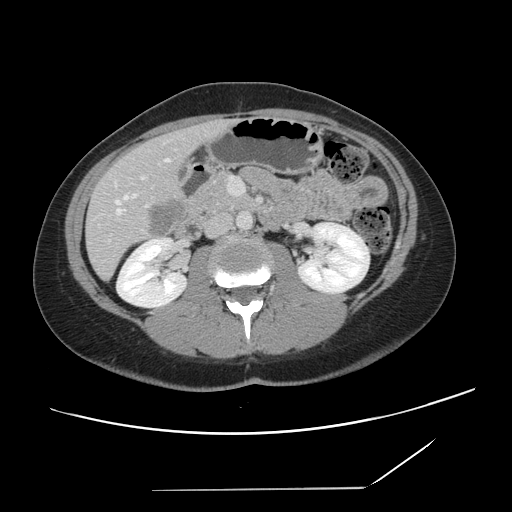
CT scan slice
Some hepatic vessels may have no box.
liver tumor: x1=148, y1=201, x2=182, y2=235 | hepatic vessel: x1=165, y1=159, x2=169, y2=162; x1=145, y1=204, x2=147, y2=206; x1=108, y1=240, x2=110, y2=241; x1=124, y1=194, x2=136, y2=199; x1=116, y1=201, x2=124, y2=214; x1=141, y1=177, x2=143, y2=179; x1=115, y1=182, x2=116, y2=187